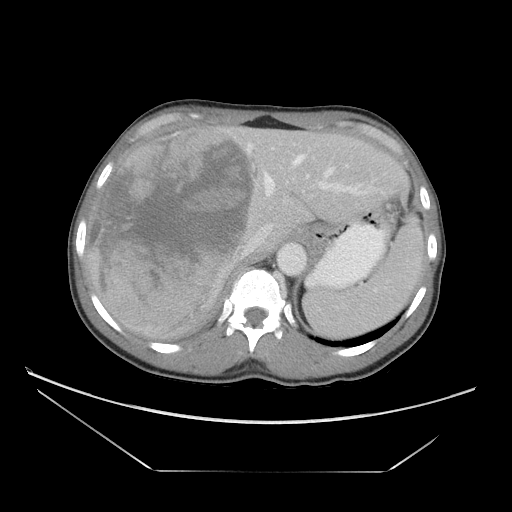 Liver; CT slice
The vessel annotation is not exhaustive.
* hepatic vessel: (left=265, top=175, right=273, bottom=194), (left=292, top=155, right=305, bottom=166), (left=326, top=169, right=331, bottom=176), (left=317, top=181, right=347, bottom=192), (left=240, top=250, right=251, bottom=257), (left=306, top=175, right=310, bottom=177)
* liver tumor: (left=85, top=127, right=260, bottom=339)